CT scan slice; Slice 446/733 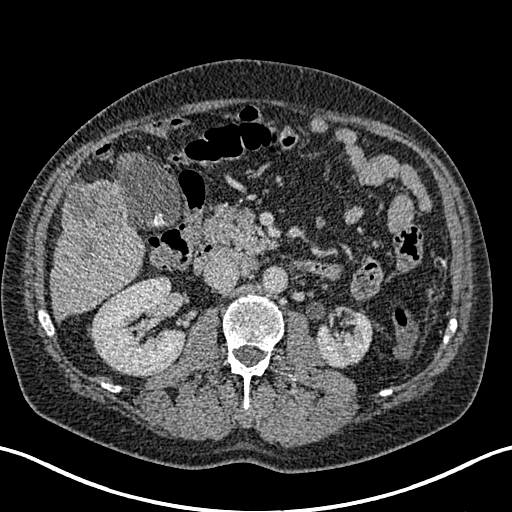

Liver at box(50, 181, 144, 322).
Kidney at box(317, 313, 371, 366); box(92, 278, 183, 375).
Liver lesion at box(65, 184, 119, 260).